CT scan slice. Slice index 14.

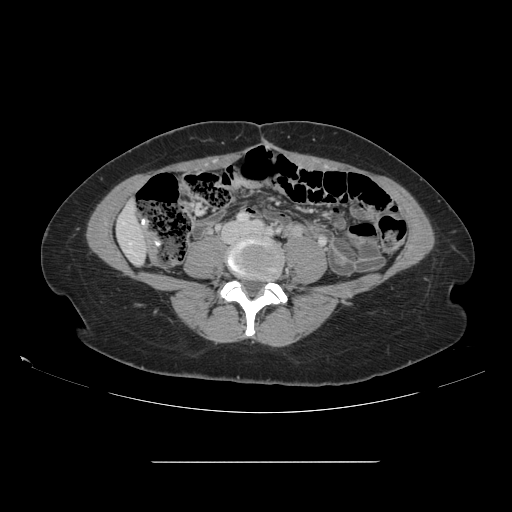
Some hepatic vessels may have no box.
Hepatic vessel = (left=122, top=222, right=124, bottom=224), (left=129, top=242, right=131, bottom=245), (left=129, top=249, right=135, bottom=254).